Slice 115 of 155 | 240x240 px
FLAIR MR image.
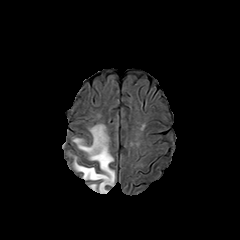
T1-weighted magnetic resonance.
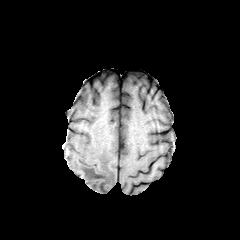
Post-contrast T1-weighted MR.
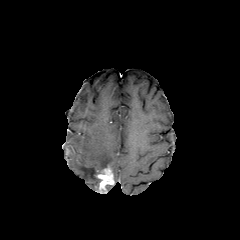
T2-weighted magnetic resonance.
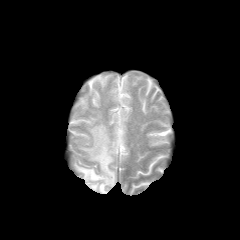
<segmentation>
  <edema>72,124,113,190</edema>
  <non-enhancing_tumor_core>92,171,99,187</non-enhancing_tumor_core>
  <enhancing_tumor>95,166,114,193</enhancing_tumor>
</segmentation>